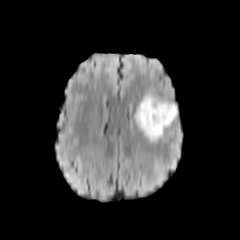
FLAIR MR.
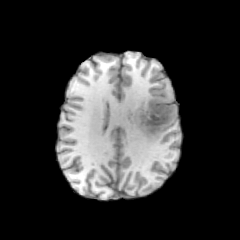
T1-weighted MR of the same slice.
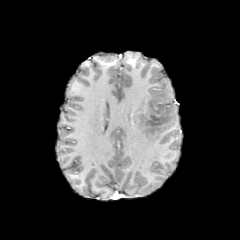
Post-contrast T1-weighted magnetic resonance.
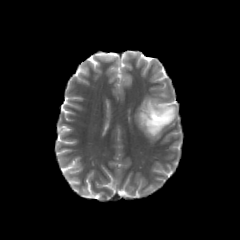
T2-weighted magnetic resonance.
Non-enhancing tumor core: bounding box (141,92,174,132).
Edema: bounding box (133,94,177,141).